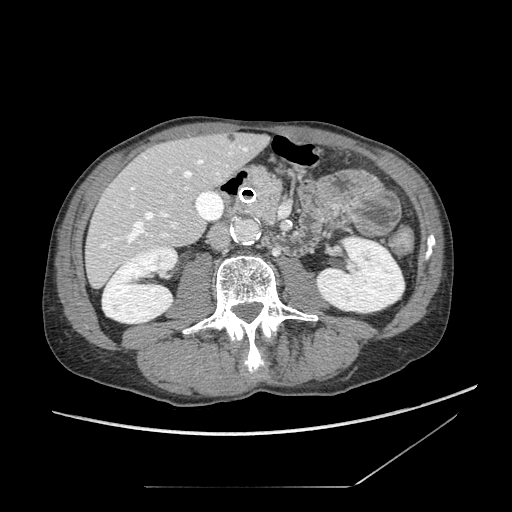
512x512 | CT

The pancreas is located at [248,171,281,223].